Abdomen, Slice 604 of 751, Image width 403 mm, 512x512, CT scan slice 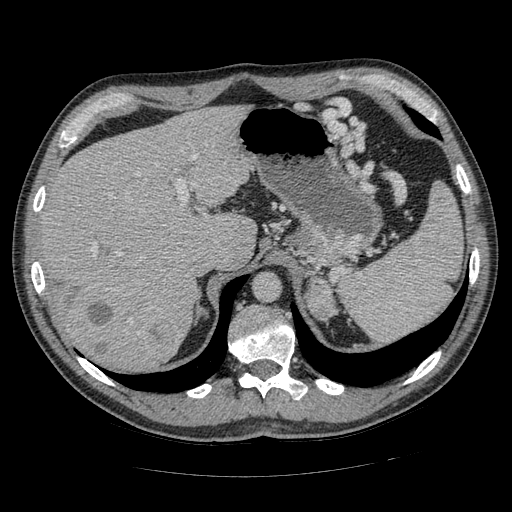

Findings:
• pancreatic tumor: 307 283 333 318